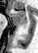
Hippocampus. MR.

The anterior hippocampus is bounded by [11,11,26,25].